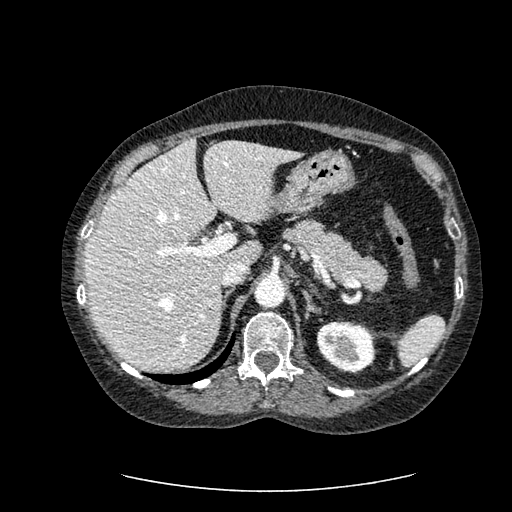
CT.
Kidney at [317, 322, 373, 371].
Liver at [84, 138, 301, 369].